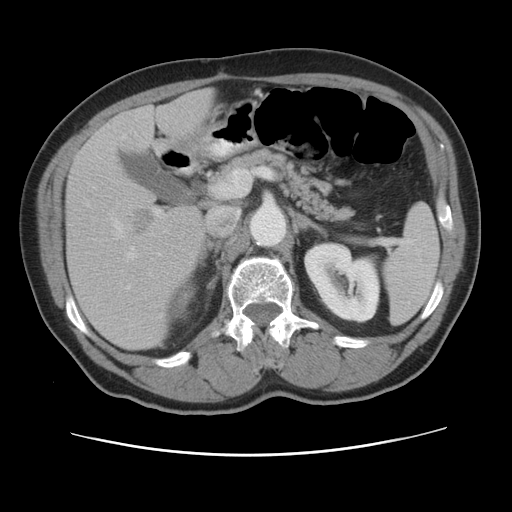

CT slice; Abdomen
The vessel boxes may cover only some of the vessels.
The liver tumor is located at l=133, t=208, r=153, b=235. 9 hepatic vessel regions are located at l=86, t=201, r=89, b=205; l=164, t=229, r=166, b=231; l=158, t=313, r=162, b=316; l=127, t=285, r=129, b=287; l=134, t=134, r=136, b=136; l=158, t=252, r=159, b=254; l=152, t=207, r=160, b=215; l=189, t=252, r=193, b=257; l=120, t=134, r=125, b=146.